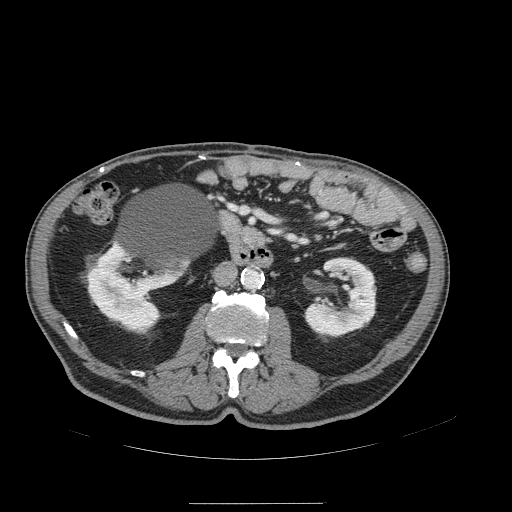
Abdomen. CT image.

{"pancreas": ["bbox=[241, 225, 276, 248]"]}